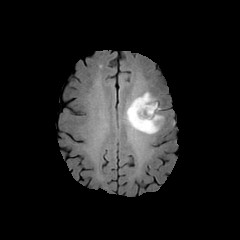
FLAIR magnetic resonance.
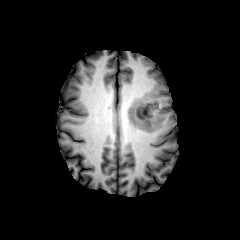
Same slice, T1-weighted MR.
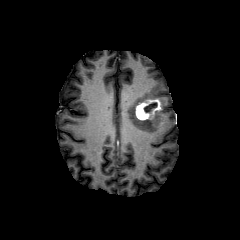
Post-contrast T1-weighted MRI of the same slice.
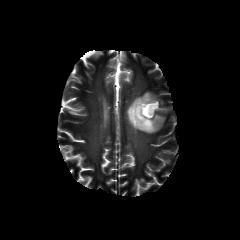
T2-weighted MRI.
Brain.
non-enhancing_tumor_core:
  - bbox(144, 102, 156, 112)
edema:
  - bbox(126, 91, 164, 134)
enhancing_tumor:
  - bbox(135, 99, 161, 120)